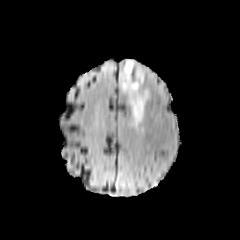
FLAIR MR.
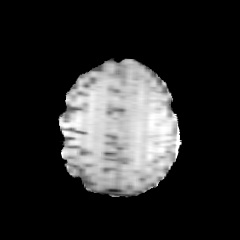
T1-weighted MR.
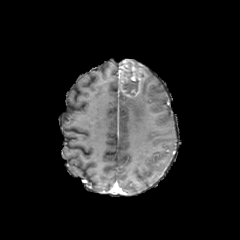
Post-contrast T1-weighted MR.
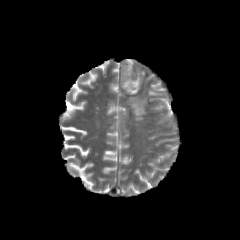
T2-weighted MRI of the same slice.
Head.
The non-enhancing tumor core lies within l=122, t=79, r=139, b=96. The edema is located at l=129, t=88, r=147, b=123. The enhancing tumor is bounded by l=119, t=59, r=141, b=96.